FLAIR MR image.
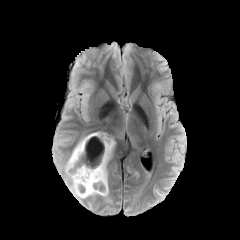
T1-weighted MR image.
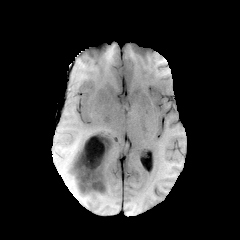
Post-contrast T1-weighted magnetic resonance.
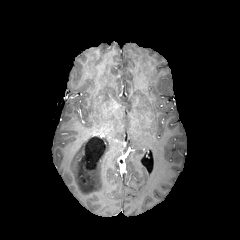
T2-weighted MR.
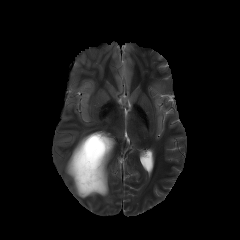
240x240
2 edema regions are bounded by box=[90, 162, 107, 195]; box=[65, 139, 88, 198]. The enhancing tumor appears at box=[82, 132, 112, 179]. The non-enhancing tumor core is bounded by box=[68, 136, 109, 195].